240x240 px | Image width 240 mm | Brain
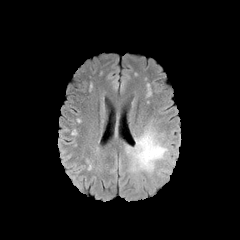
FLAIR MR image.
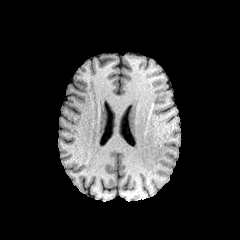
Same slice, T1-weighted MR.
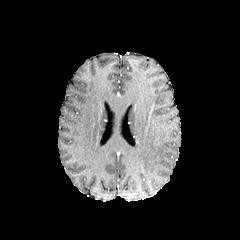
Post-contrast T1-weighted MR image.
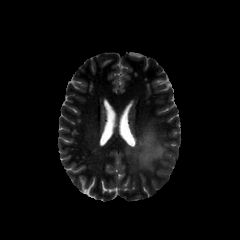
T2-weighted MR image.
edema:
  - 126:126:167:172